FLAIR MRI.
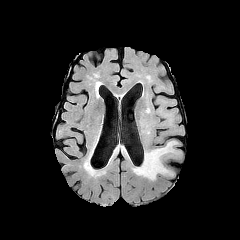
T1-weighted magnetic resonance.
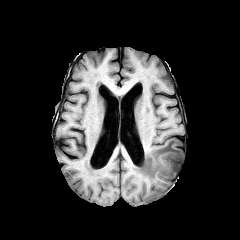
Post-contrast T1-weighted magnetic resonance.
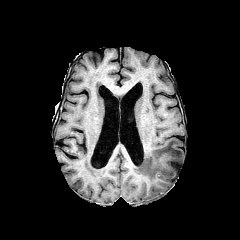
T2-weighted MR.
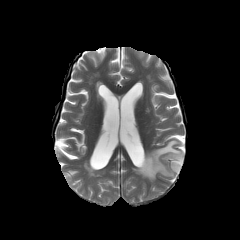
Brain
Edema = [131,140,181,180].